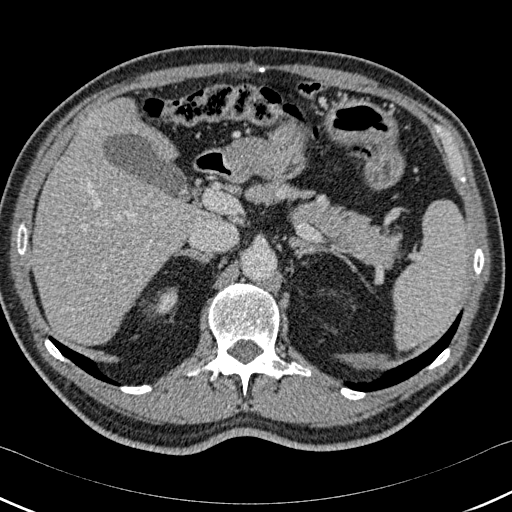
CT image. 512x512. Liver. The liver appears at <box>34,98,203,343</box>. 2 lung regions are bounded by <box>61,345,122,385</box>, <box>343,309,462,391</box>. The kidney is at <box>159,294,175,311</box>. 7 bone regions appear at <box>187,284,310,394</box>, <box>120,385,151,394</box>, <box>45,340,65,361</box>, <box>17,223,27,254</box>, <box>341,388,365,399</box>, <box>428,348,449,369</box>, <box>474,249,483,274</box>.